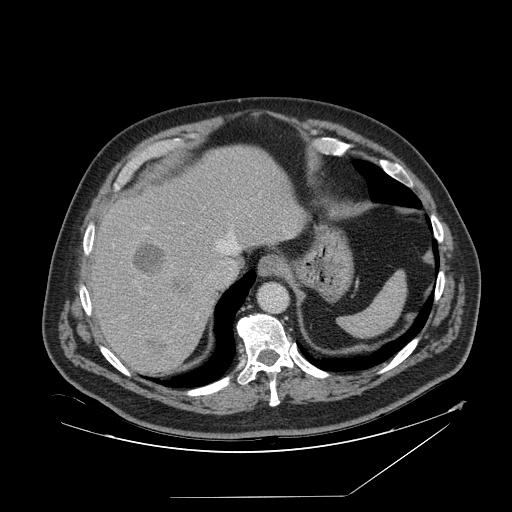
CT image; 512x512 px
spleen: bbox=[338, 272, 406, 336]